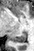
Magnetic resonance
The posterior hippocampus is located at bbox(10, 33, 25, 42).